CT scan slice. Slice 417 of 537. Field of view 496 mm wide, 0.80 mm slice spacing.

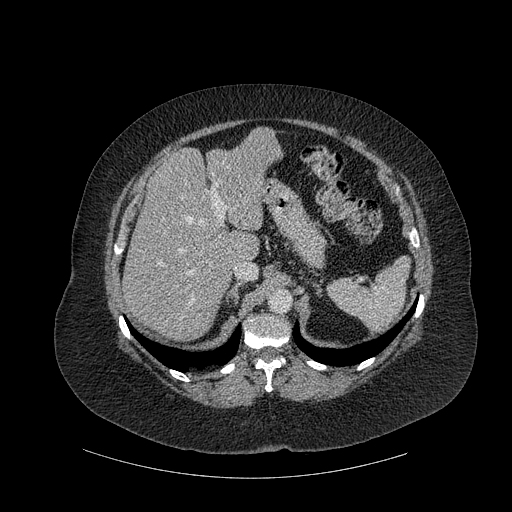
- bone: (244,317,288,348), (307,361,325,369), (114,245,122,253), (410,229,419,247), (415,295,423,317), (119,316,129,338), (256,358,284,391), (221,364,234,373), (170,370,189,381), (358,358,374,369)
- liver: (122,127,282,341)
- lung: (127,322,240,371), (293,304,415,365)